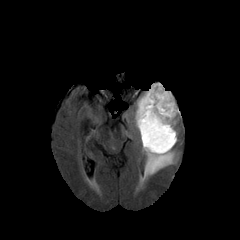
FLAIR MR.
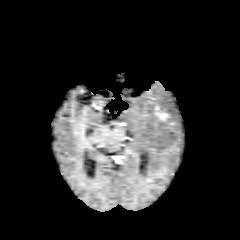
Same slice, T1-weighted MRI.
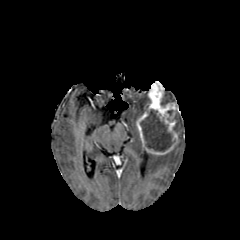
Same slice, post-contrast T1-weighted MR.
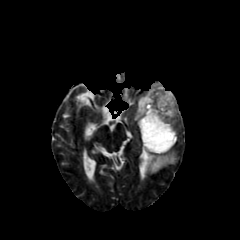
T2-weighted MR.
<segmentation>
  <edema>(133,91,147,123), (140,150,178,182)</edema>
  <enhancing_tumor>(135,82,180,155)</enhancing_tumor>
  <non-enhancing_tumor_core>(162,91,172,105), (141,110,174,151)</non-enhancing_tumor_core>
</segmentation>